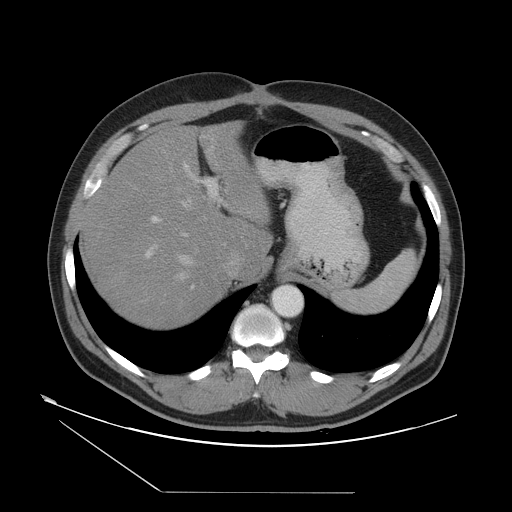 CT, Liver

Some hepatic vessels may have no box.
Hepatic vessel = rect(191, 287, 192, 288); rect(179, 256, 191, 264); rect(176, 274, 186, 279); rect(182, 163, 197, 183); rect(182, 233, 186, 236); rect(151, 217, 158, 222); rect(145, 245, 156, 258); rect(181, 199, 189, 206).